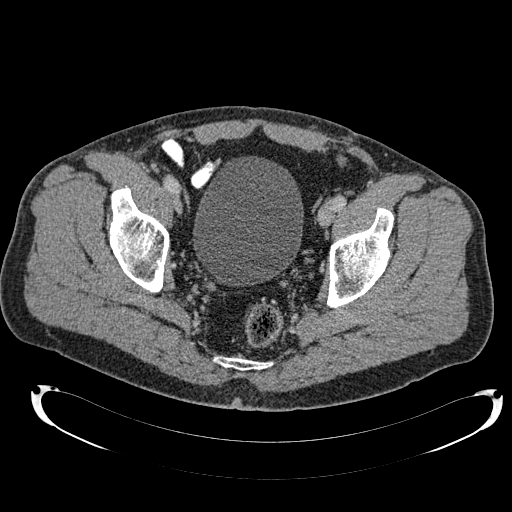
Pelvis | CT
The urinary bladder is at 193,156,303,284.